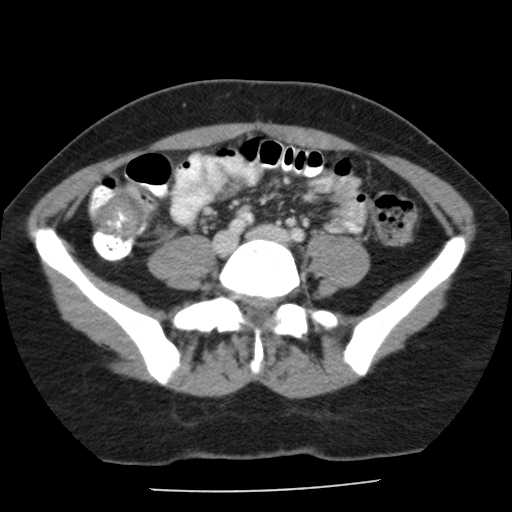 CT scan slice. 512x512.
Colon tumor — [94,190,142,239].